FLAIR MR.
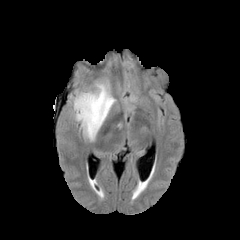
T1-weighted MR.
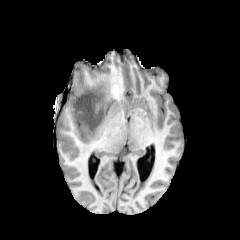
Post-contrast T1-weighted MR image.
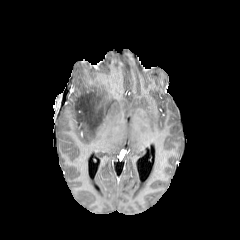
T2-weighted MR image.
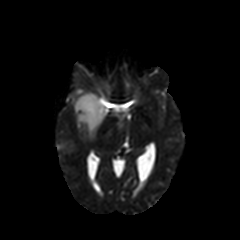
2 edema regions are located at 121,98,137,111; 70,80,119,141. The non-enhancing tumor core is bounded by 76,94,98,127.